MRI slice
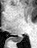

Segmented structures:
• posterior hippocampus: x1=12 y1=36 x2=24 y2=42